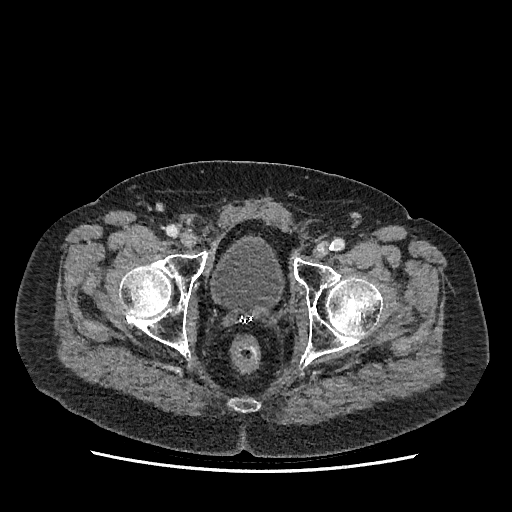
CT slice; Pelvis
• urinary bladder: [x1=211, y1=241, x2=282, y2=313]